Field of view 339x339 mm, CT, Abdomen 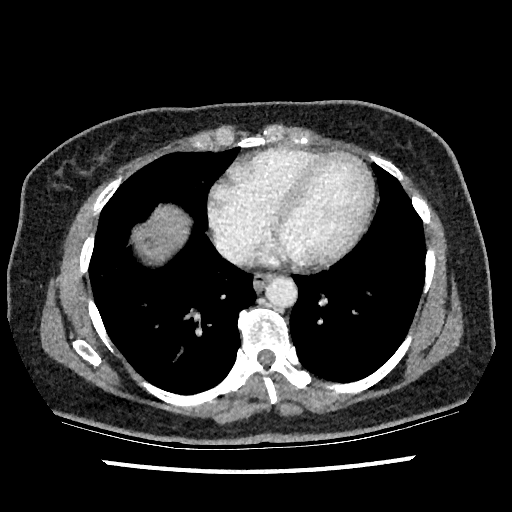
liver lesion: 145:238:154:248 | liver: 135:206:187:258